FLAIR MR image.
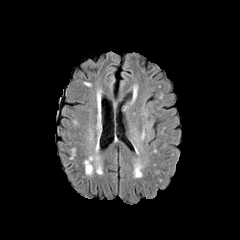
T1-weighted magnetic resonance.
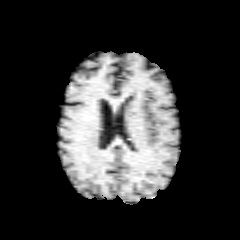
Post-contrast T1-weighted magnetic resonance.
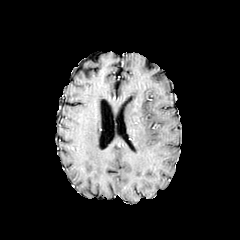
T2-weighted magnetic resonance.
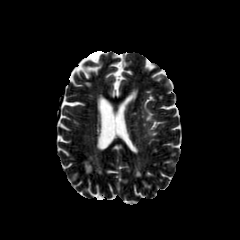
240x240
Edema = box(131, 86, 137, 102).